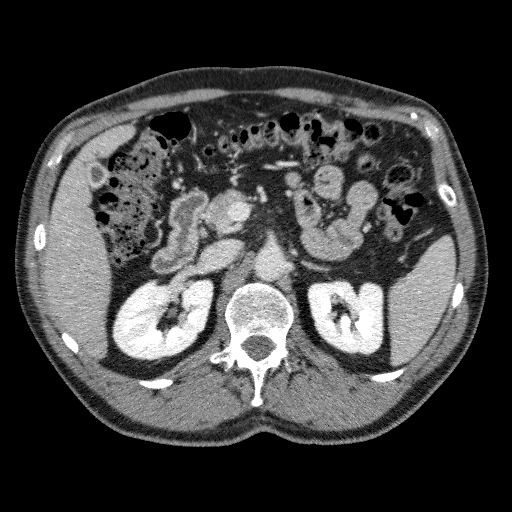

Abdomen; CT scan slice
The liver is located at (left=43, top=125, right=133, bottom=357). 2 kidney regions appear at (left=114, top=280, right=212, bottom=358), (left=308, top=282, right=382, bottom=353).